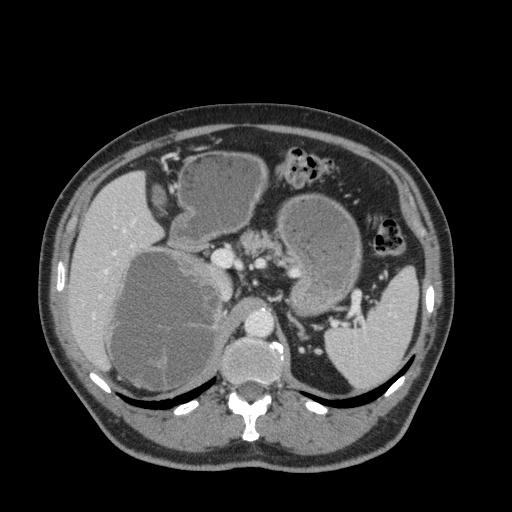
CT slice
{
  "liver": [
    "<bbox>69, 173, 162, 369</bbox>"
  ]
}